Slice 76/155; Brain
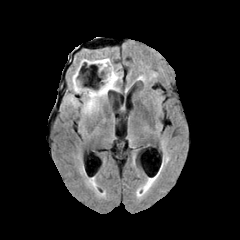
FLAIR MR image.
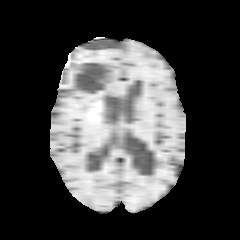
T1-weighted MR image.
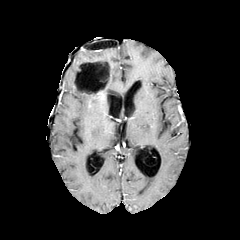
Post-contrast T1-weighted magnetic resonance.
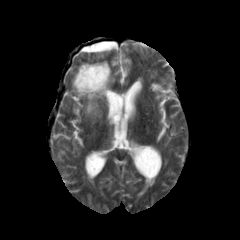
T2-weighted MR.
The non-enhancing tumor core is located at 74,66,108,91. The edema is bounded by 66,54,121,115.